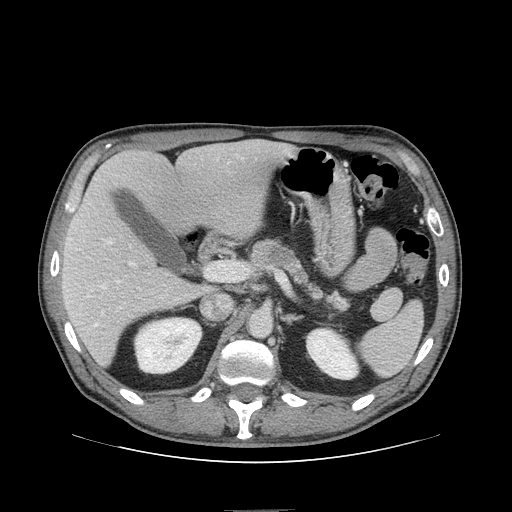 CT slice

{"pancreatic_tumor": ["(268, 246, 288, 263)"], "pancreas": ["(251, 242, 348, 310)"]}